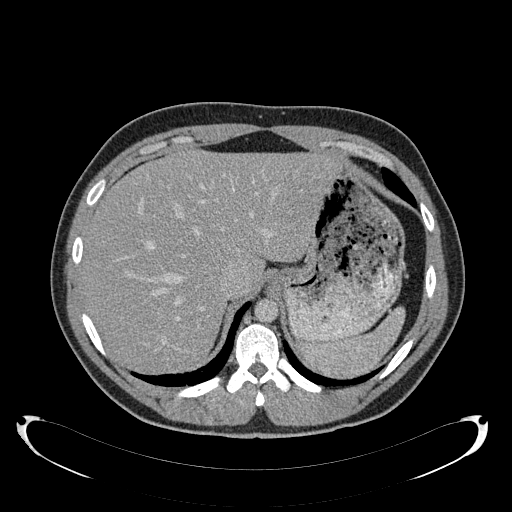 CT scan slice. Image size 512x512.
liver:
  - 82, 152, 335, 369